Slice index 102.
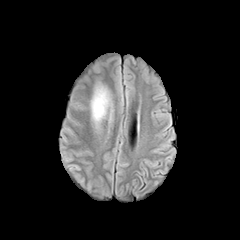
FLAIR magnetic resonance.
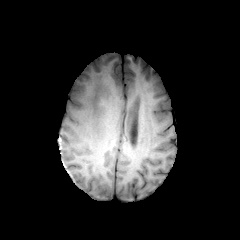
T1-weighted MRI.
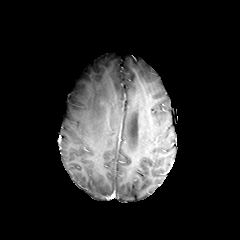
Same slice, post-contrast T1-weighted MRI.
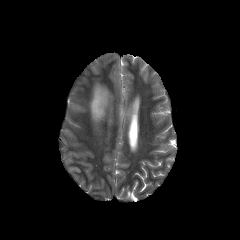
T2-weighted magnetic resonance of the same slice.
Edema: bounding box <box>91,88,107,121</box>.